Slice index 74 | Brain | Image size 240x240
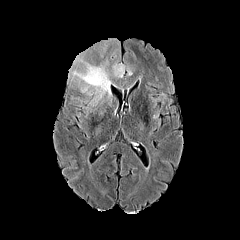
FLAIR MR.
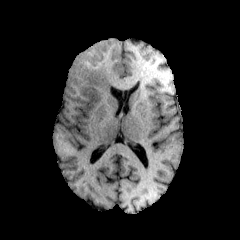
T1-weighted MRI of the same slice.
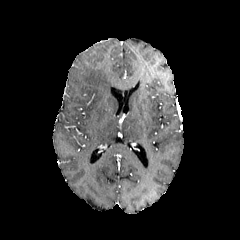
Post-contrast T1-weighted magnetic resonance of the same slice.
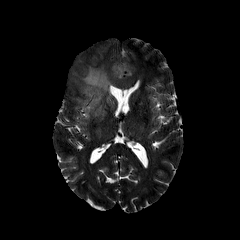
T2-weighted magnetic resonance.
2 edema regions are located at box(69, 57, 124, 111); box(126, 63, 132, 77).